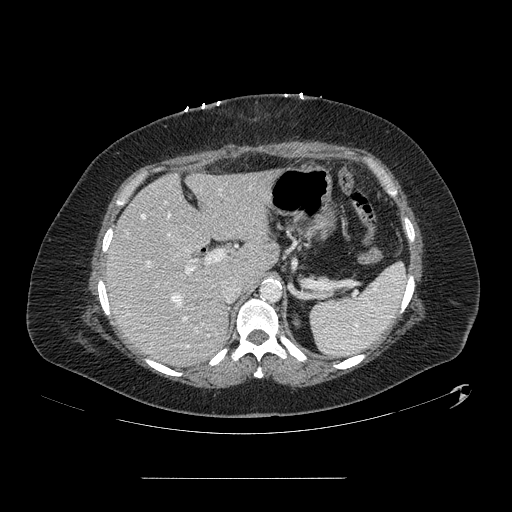

512x512 px | CT image
The pancreas lies within (left=313, top=278, right=330, bottom=298).